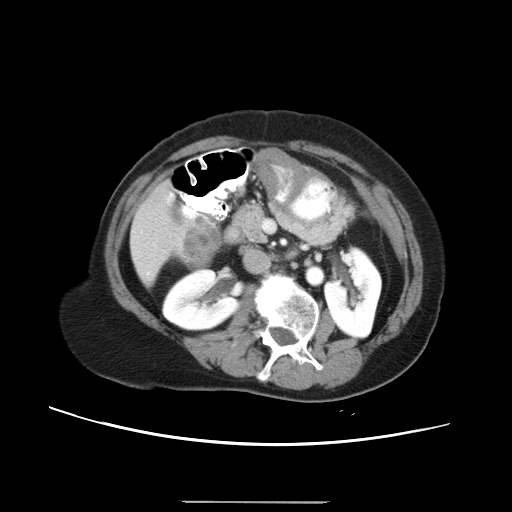
Abdomen | CT slice
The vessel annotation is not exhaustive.
liver_tumor:
  - [179, 221, 215, 258]